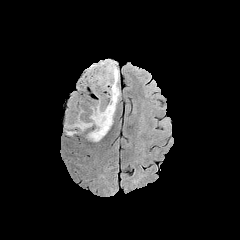
FLAIR MR.
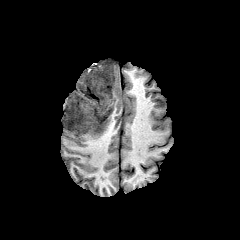
T1-weighted MR image.
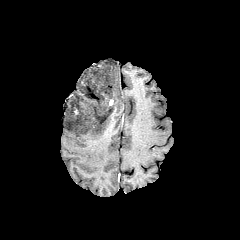
Post-contrast T1-weighted MRI.
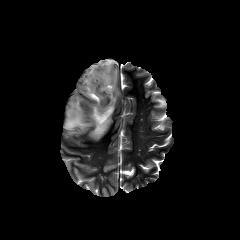
T2-weighted MR.
240x240
<segmentation>
  <edema>[65,59,120,141]</edema>
  <non-enhancing_tumor_core>[94,100,113,123], [100,63,111,72]</non-enhancing_tumor_core>
</segmentation>